Image size 512x512. Computed tomography. Slice index 590. Image width 429 mm. 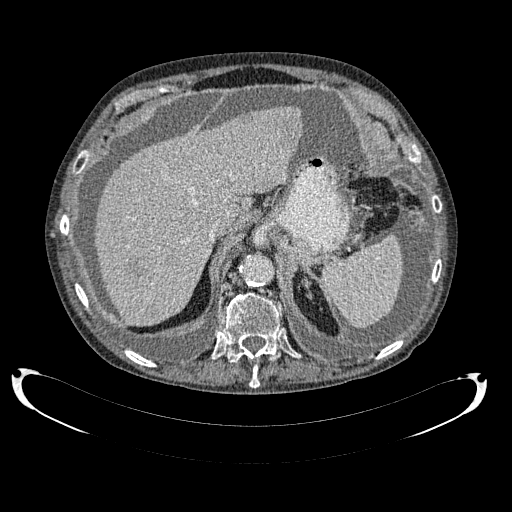 Liver at <bbox>94, 105, 302, 325</bbox>.
Focal liver lesion at <bbox>127, 261, 144, 277</bbox>, <bbox>167, 257, 178, 266</bbox>, <bbox>148, 310, 158, 317</bbox>, <bbox>280, 119, 299, 143</bbox>.